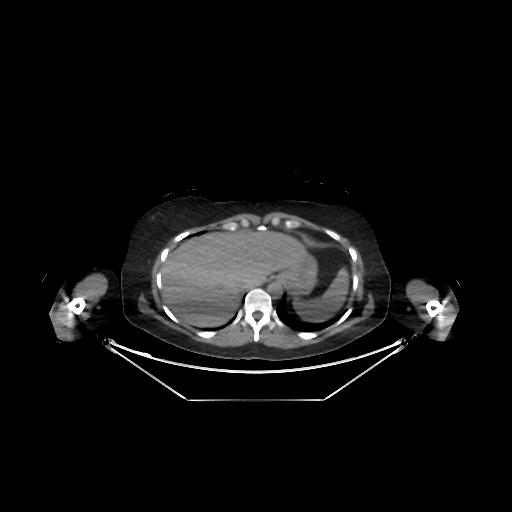

CT image | 512x512 px
The liver is at box(159, 225, 311, 327).